240x240 | Head | Field of view 240 mm wide, 1.00 mm slice spacing
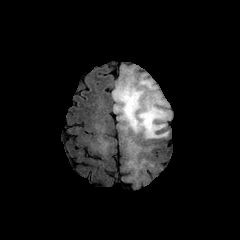
FLAIR MR.
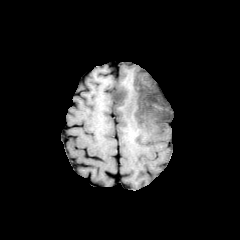
T1-weighted MR.
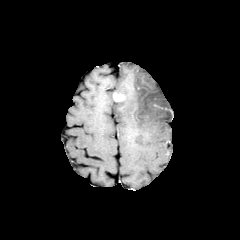
Post-contrast T1-weighted MRI.
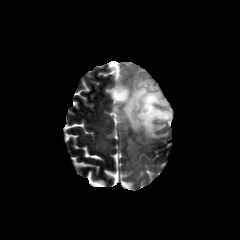
T2-weighted MR.
Findings:
* edema: bbox=[112, 66, 169, 107]; bbox=[118, 88, 172, 151]
* enhancing tumor: bbox=[113, 88, 126, 101]
* non-enhancing tumor core: bbox=[114, 101, 121, 113]; bbox=[114, 76, 171, 124]